Computed tomography

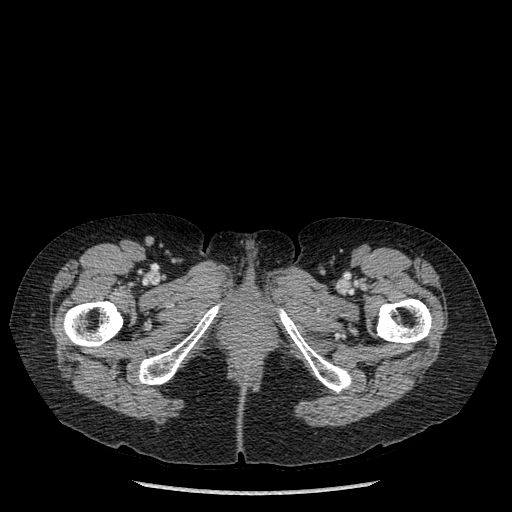
bone:
  - (x1=277, y1=309, x2=351, y2=392)
  - (x1=377, y1=299, x2=432, y2=346)
  - (x1=138, y1=304, x2=219, y2=384)
  - (x1=60, y1=300, x2=122, y2=348)